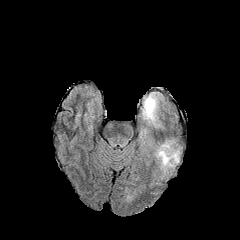
FLAIR MR.
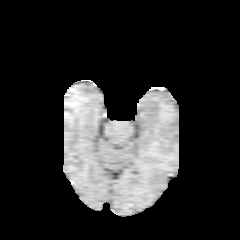
Same slice, T1-weighted MR image.
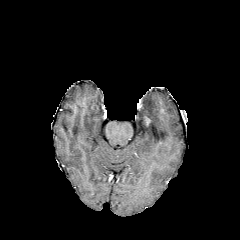
Post-contrast T1-weighted MR of the same slice.
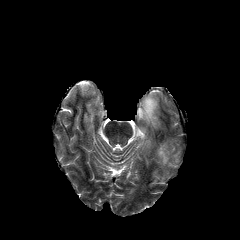
T2-weighted MRI of the same slice.
3 edema regions are located at (x1=138, y1=92, x2=165, y2=128), (x1=154, y1=140, x2=183, y2=167), (x1=138, y1=126, x2=152, y2=146).